Abdomen; 512x512 px; CT scan slice; Image width 396 mm

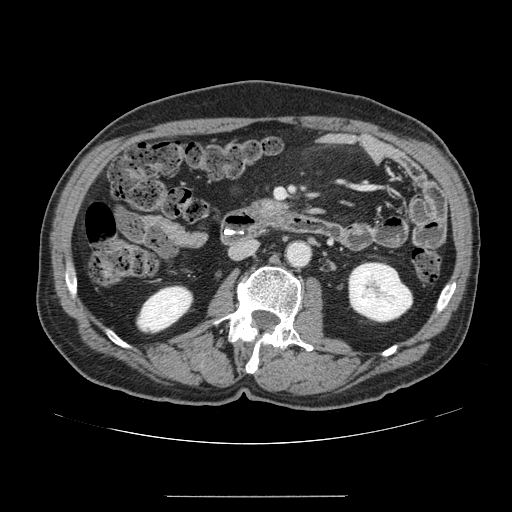 Pancreatic tumor: (left=252, top=198, right=285, bottom=213).
Pancreas: (left=281, top=201, right=290, bottom=213), (left=249, top=198, right=280, bottom=214).